Head.
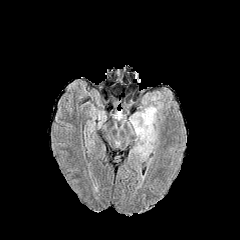
FLAIR magnetic resonance.
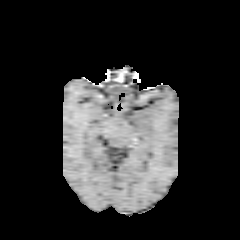
T1-weighted MRI of the same slice.
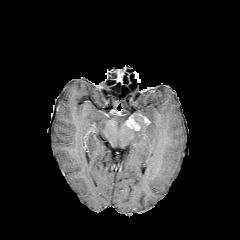
Post-contrast T1-weighted magnetic resonance.
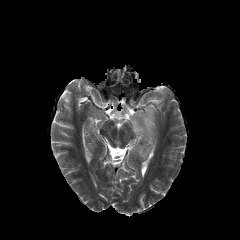
T2-weighted MRI.
<segmentation>
  <enhancing_tumor>(left=127, top=111, right=151, bottom=135)</enhancing_tumor>
  <edema>(left=114, top=111, right=125, bottom=120), (left=130, top=91, right=163, bottom=161)</edema>
</segmentation>